Brain.
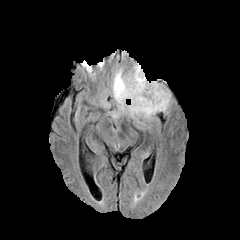
FLAIR MR.
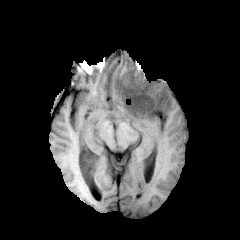
T1-weighted MR image.
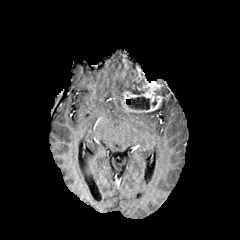
Same slice, post-contrast T1-weighted magnetic resonance.
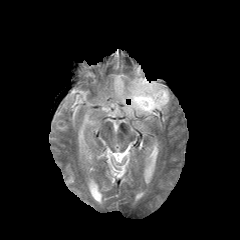
Same slice, T2-weighted MR.
edema: bbox=[112, 65, 133, 104]; bbox=[128, 111, 156, 119]; bbox=[158, 85, 170, 110] | non-enhancing tumor core: bbox=[123, 78, 144, 94]; bbox=[129, 97, 149, 109]; bbox=[155, 87, 165, 96] | enhancing tumor: bbox=[122, 69, 169, 113]